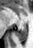

MR | 33x48 px | Hippocampus
The posterior hippocampus appears at x1=15, y1=26, x2=27, y2=41.